CT; Field of view 381x381 mm

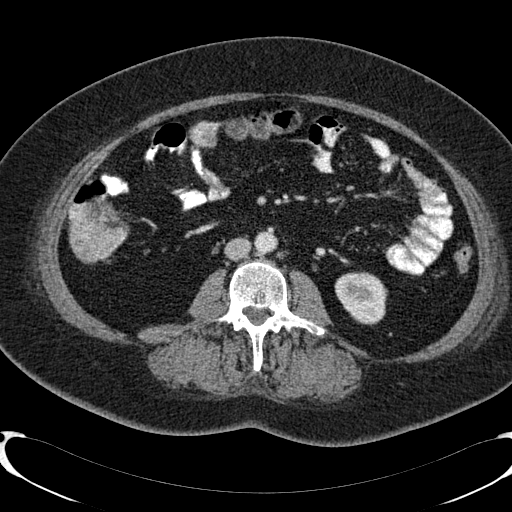 kidney:
  - (336,274,385,323)